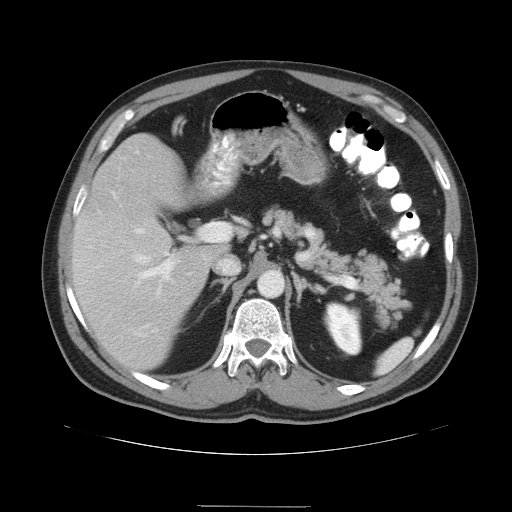
Abdomen; CT slice
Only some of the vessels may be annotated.
10 hepatic vessel regions are bounded by bbox(137, 151, 138, 153); bbox(112, 192, 117, 199); bbox(100, 213, 102, 217); bbox(156, 288, 160, 295); bbox(134, 254, 151, 263); bbox(201, 223, 231, 241); bbox(154, 330, 156, 332); bbox(138, 252, 179, 280); bbox(137, 229, 143, 232); bbox(138, 325, 149, 336).